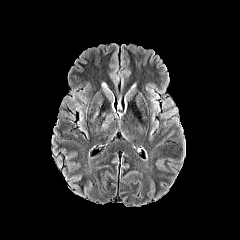
FLAIR MR.
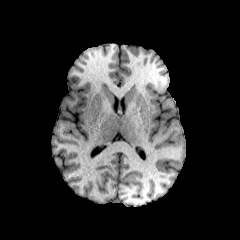
Same slice, T1-weighted magnetic resonance.
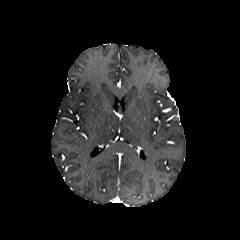
Post-contrast T1-weighted MRI of the same slice.
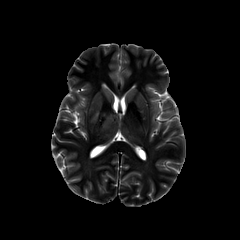
T2-weighted MR image.
The edema lies within 102,115,112,128.